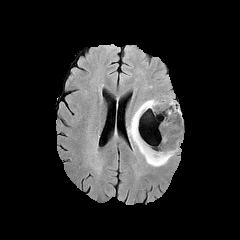
FLAIR MR image.
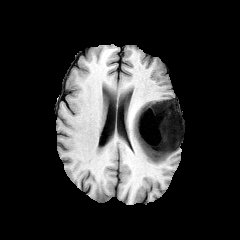
Same slice, T1-weighted MR.
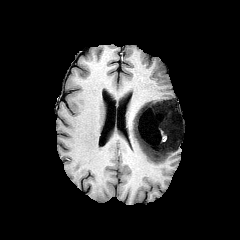
Post-contrast T1-weighted MR.
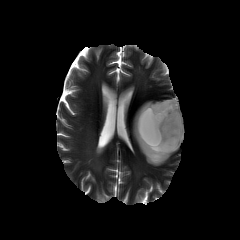
T2-weighted MR.
<segmentation>
  <non-enhancing_tumor_core>bbox(144, 100, 181, 157)</non-enhancing_tumor_core>
  <edema>bbox(128, 99, 182, 166); bbox(171, 106, 181, 129); bbox(159, 98, 177, 105)</edema>
</segmentation>